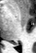 Magnetic resonance, Medial temporal lobe
The posterior hippocampus lies within x1=14, y1=44, x2=18, y2=44.